FLAIR magnetic resonance.
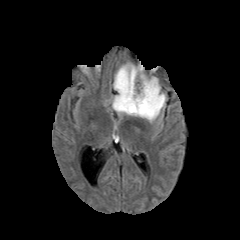
T1-weighted magnetic resonance.
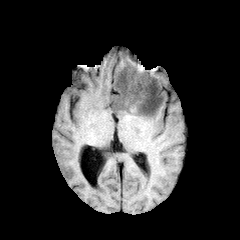
Post-contrast T1-weighted MRI.
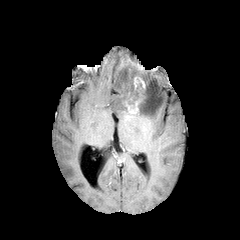
T2-weighted MR.
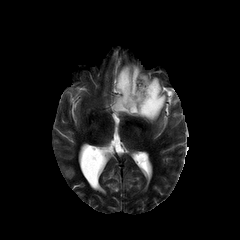
Image size 240x240, Brain
<segmentation>
  <edema>region(110, 63, 168, 126)</edema>
  <non-enhancing_tumor_core>region(124, 83, 143, 111); region(147, 92, 157, 109)</non-enhancing_tumor_core>
  <enhancing_tumor>region(127, 101, 138, 113); region(134, 77, 145, 89)</enhancing_tumor>
</segmentation>